CT scan slice

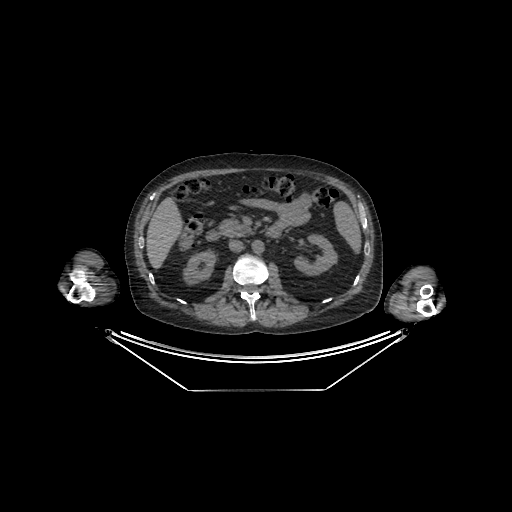 Annotated regions:
* liver: (146, 198, 182, 267)
* kidney: (183, 249, 216, 284), (294, 234, 337, 275)